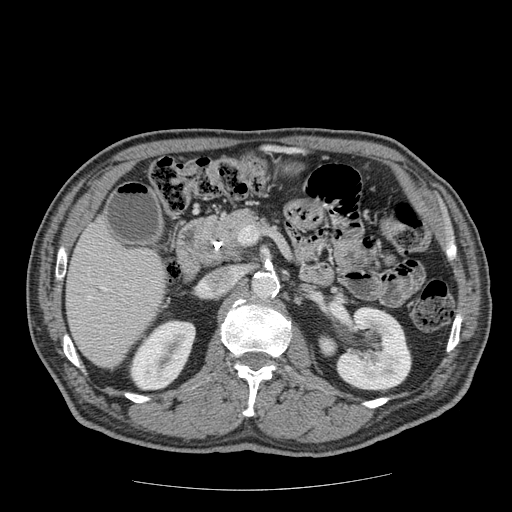 CT; 512x512
The pancreas appears at bbox=[196, 207, 270, 270]. The pancreatic tumor appears at bbox=[193, 216, 239, 263].